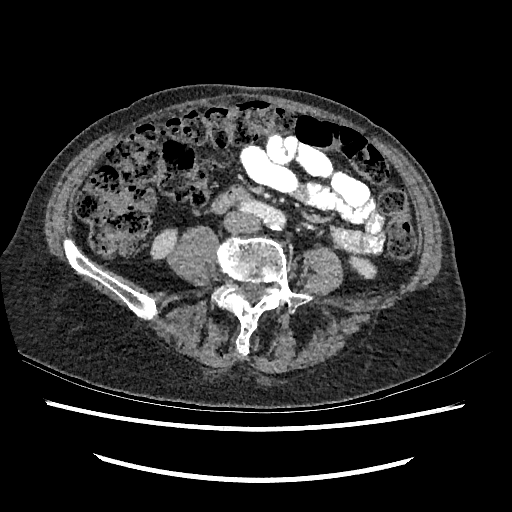

CT slice, 512x512, Abdomen

<segmentation>
  <kidney><box>149,228,181,260</box>, <box>351,257,375,277</box></kidney>
</segmentation>